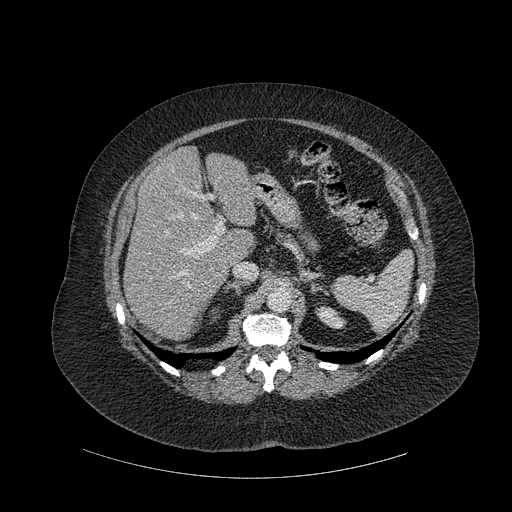 CT scan slice
Lung: bounding box <bbox>142, 338, 235, 367</bbox>, <bbox>302, 329, 396, 363</bbox>.
Liver: bounding box <bbox>124, 145, 254, 341</bbox>, <bbox>207, 154, 256, 226</bbox>.
Bone: bounding box <bbox>409, 229, 417, 239</bbox>, <bbox>419, 283, 425, 303</bbox>, <bbox>247, 351, 290, 391</bbox>, <bbox>243, 314, 290, 346</bbox>, <bbox>116, 303, 124, 323</bbox>, <bbox>212, 366, 224, 375</bbox>, <bbox>319, 362, 337, 370</bbox>, <bbox>366, 350, 382, 363</bbox>, <bbox>160, 362, 179, 375</bbox>.
Kidney: bounding box <bbox>319, 307, 342, 327</bbox>.